320x320 px; MRI slice; Slice 17/90

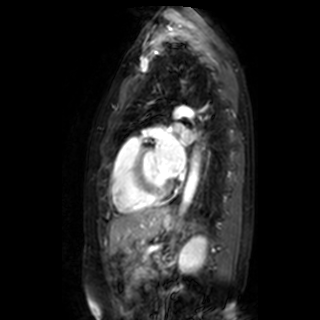

• left atrium: <bbox>156, 131, 185, 176</bbox>, <bbox>173, 123, 192, 142</bbox>